FLAIR magnetic resonance.
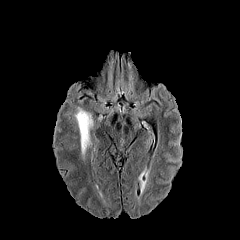
T1-weighted MR.
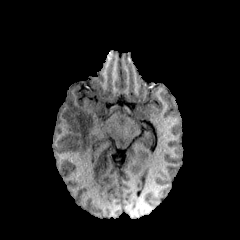
Post-contrast T1-weighted MR image.
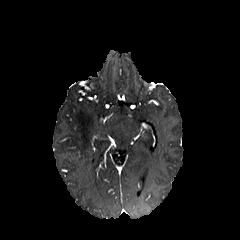
T2-weighted MR.
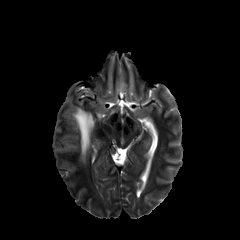
Head.
The edema is at (74, 107, 93, 159).